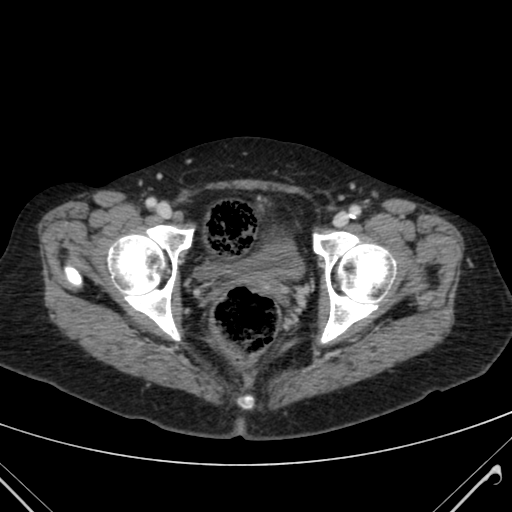

CT slice, Lower abdomen
urinary bladder: (left=203, top=229, right=300, bottom=283)